FLAIR MRI.
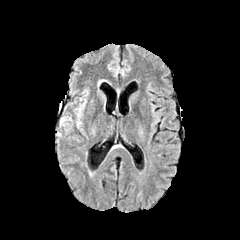
T1-weighted MRI.
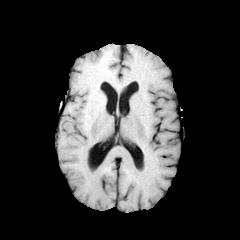
Post-contrast T1-weighted MR.
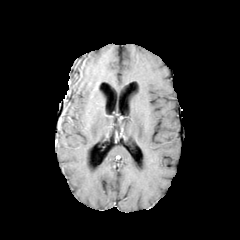
T2-weighted MR.
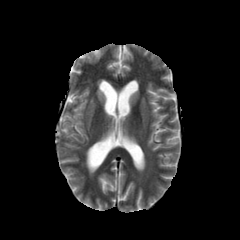
Brain
Non-enhancing tumor core at rect(58, 112, 71, 136).
Edema at rect(60, 90, 88, 136).